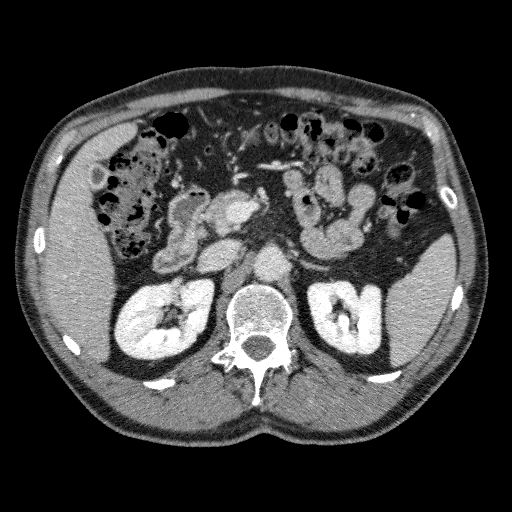

CT slice, Liver

liver:
  - (left=43, top=123, right=135, bottom=360)
kidney:
  - (left=115, top=280, right=213, bottom=358)
  - (left=308, top=282, right=380, bottom=353)